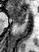
MR image.

The anterior hippocampus is at 8:5:25:21. The posterior hippocampus is located at 15:22:24:25.